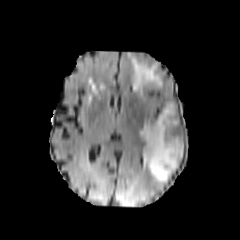
FLAIR MR.
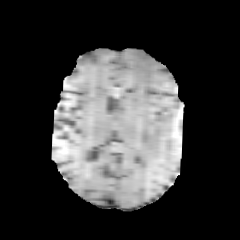
T1-weighted MR image.
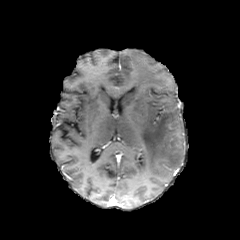
Post-contrast T1-weighted MR image of the same slice.
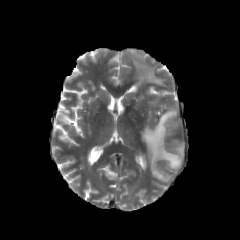
Same slice, T2-weighted MR.
Brain, 240x240 px
edema: 137 103 183 182, 128 52 164 92